512x512 px | Liver | Computed tomography
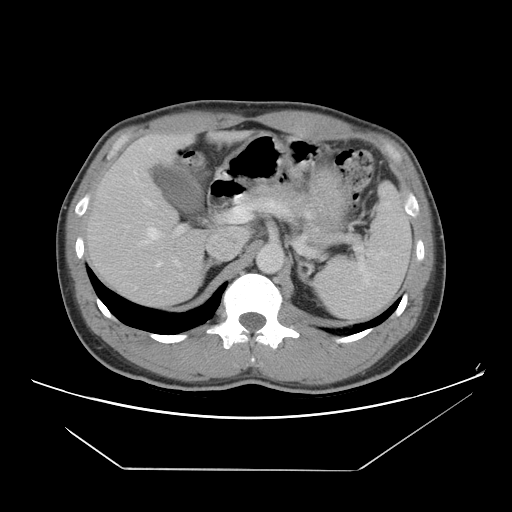

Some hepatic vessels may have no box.
6 hepatic vessel regions are bounded by region(176, 226, 183, 233); region(144, 200, 150, 205); region(180, 274, 182, 275); region(141, 223, 158, 243); region(149, 147, 151, 150); region(156, 261, 161, 266).